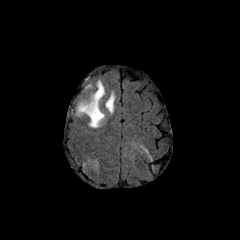
FLAIR magnetic resonance.
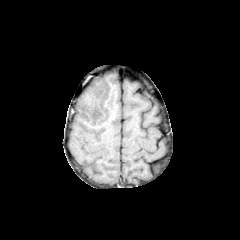
T1-weighted MR image of the same slice.
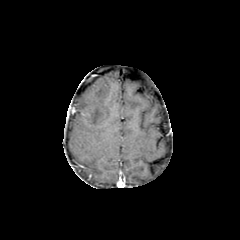
Post-contrast T1-weighted MRI.
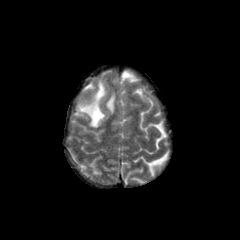
T2-weighted MRI.
• edema: <bbox>76, 81, 105, 127</bbox>, <bbox>105, 92, 115, 114</bbox>